FLAIR magnetic resonance.
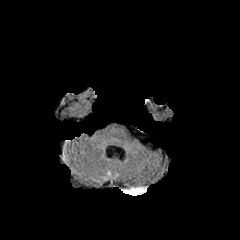
T1-weighted MRI.
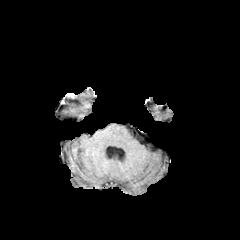
Post-contrast T1-weighted magnetic resonance.
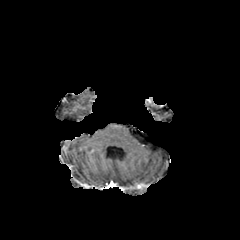
T2-weighted MR image.
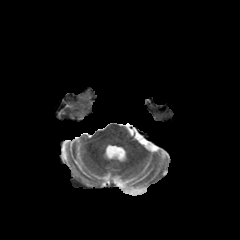
{
  "edema": [
    "region(122, 188, 146, 195)"
  ]
}